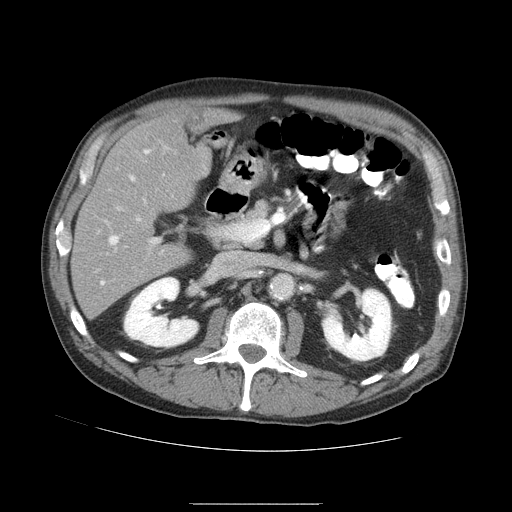
Liver, CT

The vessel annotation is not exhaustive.
Hepatic vessel: bounding box box=[160, 251, 162, 253]; box=[117, 207, 121, 210]; box=[130, 175, 134, 180]; box=[148, 238, 159, 253]; box=[109, 236, 118, 250]; box=[231, 224, 248, 241]; box=[100, 281, 104, 284]; box=[226, 233, 228, 234]; box=[144, 149, 150, 153]; box=[136, 217, 140, 220]; box=[144, 200, 146, 203].